240x240; Field of view 240x240 mm
FLAIR MR.
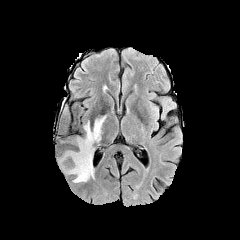
T1-weighted MR image.
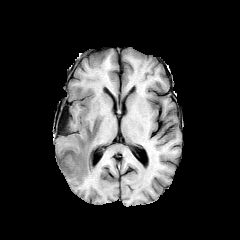
Post-contrast T1-weighted magnetic resonance.
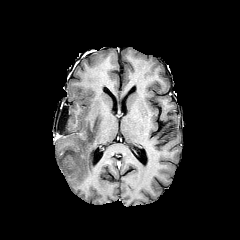
T2-weighted MR image.
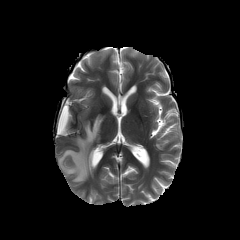
Edema at rect(58, 116, 105, 183).